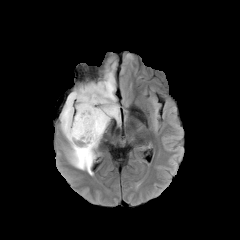
FLAIR MRI.
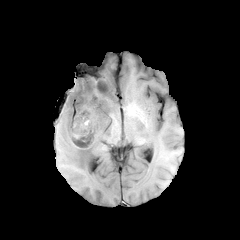
Same slice, T1-weighted MR image.
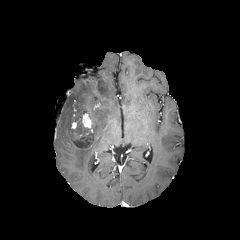
Same slice, post-contrast T1-weighted MR image.
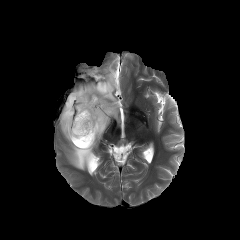
T2-weighted MR image.
edema: bbox(60, 70, 119, 174) | non-enhancing tumor core: bbox(73, 95, 109, 147) | enhancing tumor: bbox(82, 112, 92, 132)